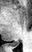 MRI slice; Image size 32x52

Posterior hippocampus: (x1=12, y1=42, x2=18, y2=46).